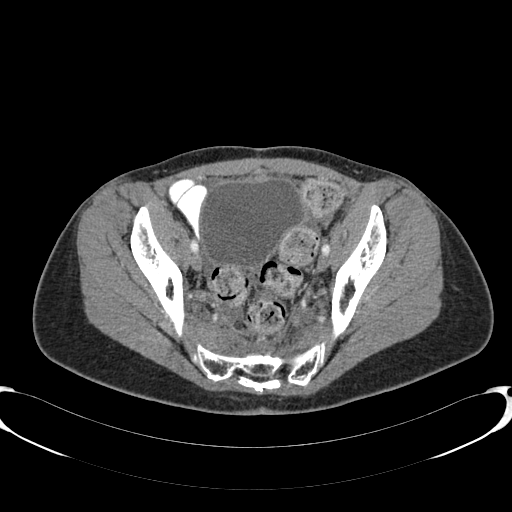
Computed tomography. Image size 512x512.

<segmentation>
  <urinary_bladder>[202,180,303,266]</urinary_bladder>
</segmentation>